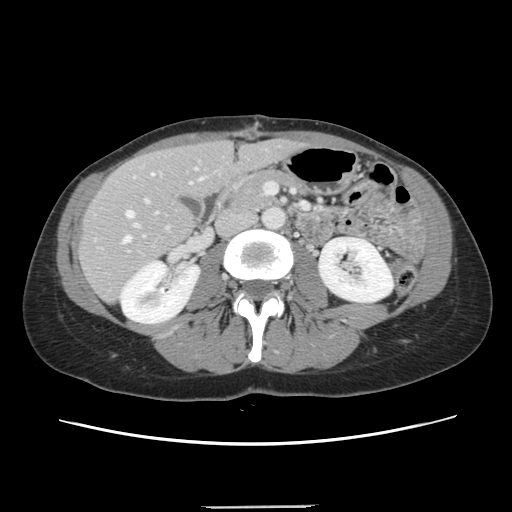 CT

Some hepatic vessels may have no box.
* hepatic vessel: rect(166, 226, 168, 228); rect(199, 177, 203, 179); rect(126, 211, 133, 217); rect(155, 212, 156, 213); rect(190, 182, 191, 183); rect(122, 236, 130, 242); rect(134, 223, 138, 226); rect(195, 168, 196, 169); rect(145, 199, 148, 202)